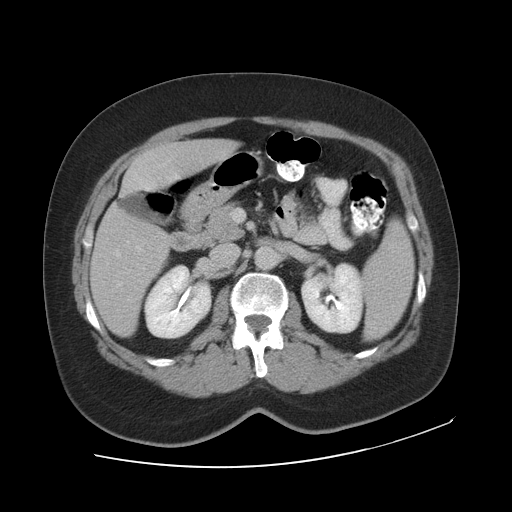

CT. Liver. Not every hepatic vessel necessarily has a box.
Hepatic vessel = 168:159:169:161, 116:251:120:256, 143:267:144:269, 163:163:165:165, 127:241:129:243, 136:246:141:250, 125:170:155:189, 117:282:121:286.